Head
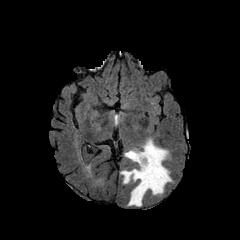
FLAIR MR.
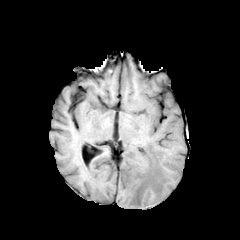
T1-weighted magnetic resonance.
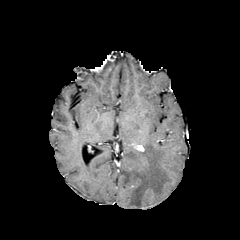
Same slice, post-contrast T1-weighted MRI.
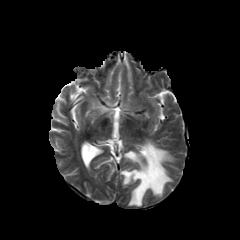
T2-weighted MR.
The edema lies within (120,139,172,206).